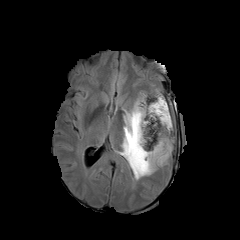
FLAIR MR image.
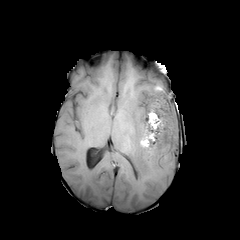
Same slice, T1-weighted magnetic resonance.
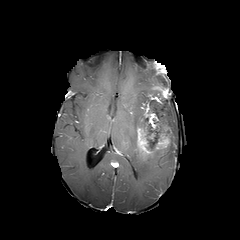
Post-contrast T1-weighted MR image of the same slice.
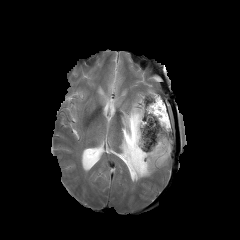
T2-weighted MRI.
Brain, 240x240 px
{"enhancing_tumor": ["(left=137, top=128, right=145, bottom=155)", "(left=156, top=136, right=169, bottom=149)"], "edema": ["(left=113, top=91, right=173, bottom=182)", "(left=107, top=72, right=122, bottom=93)", "(left=103, top=94, right=123, bottom=106)"], "non-enhancing_tumor_core": ["(left=140, top=94, right=171, bottom=155)", "(left=134, top=126, right=145, bottom=157)"]}